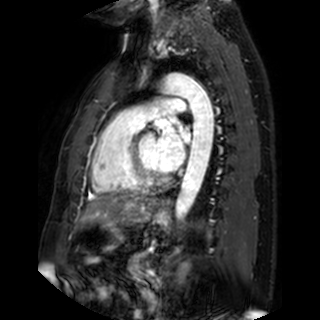
MR
The left atrium lies within bbox(157, 115, 190, 171).